FLAIR magnetic resonance.
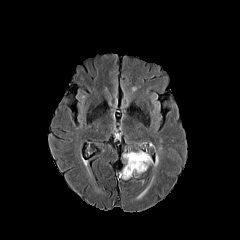
T1-weighted MRI.
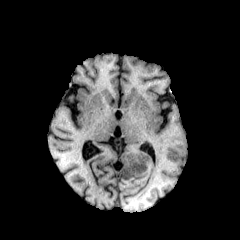
Post-contrast T1-weighted magnetic resonance.
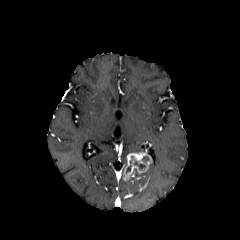
T2-weighted MR image.
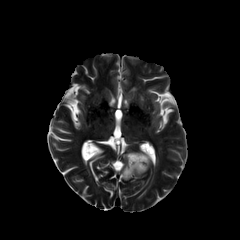
Image size 240x240, Brain
Findings:
* non-enhancing tumor core: left=134, top=160, right=147, bottom=170
* enhancing tumor: left=120, top=150, right=152, bottom=180